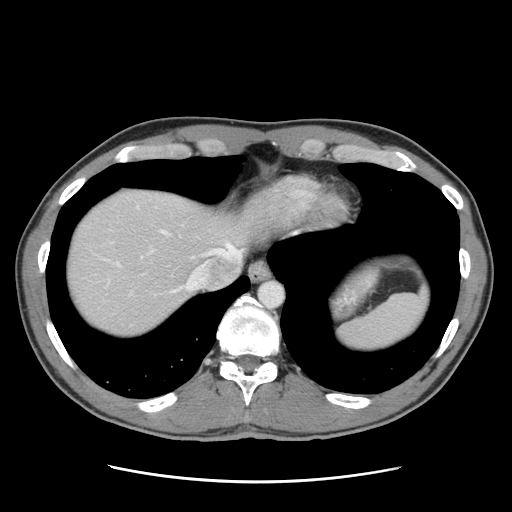
CT scan slice.
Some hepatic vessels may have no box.
- hepatic vessel: bbox=[208, 243, 240, 260]; bbox=[190, 256, 193, 258]; bbox=[107, 280, 108, 282]; bbox=[114, 262, 118, 265]; bbox=[149, 251, 151, 252]; bbox=[162, 231, 165, 233]; bbox=[195, 267, 199, 270]; bbox=[172, 275, 201, 291]